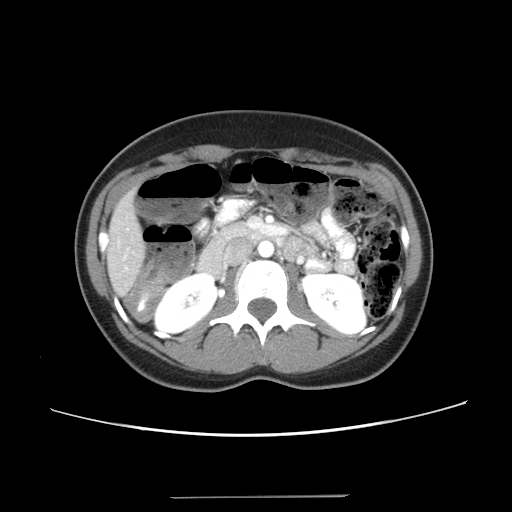
Computed tomography
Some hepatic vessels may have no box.
2 hepatic vessel regions are located at 127, 249, 129, 250; 125, 267, 127, 269.